Computed tomography

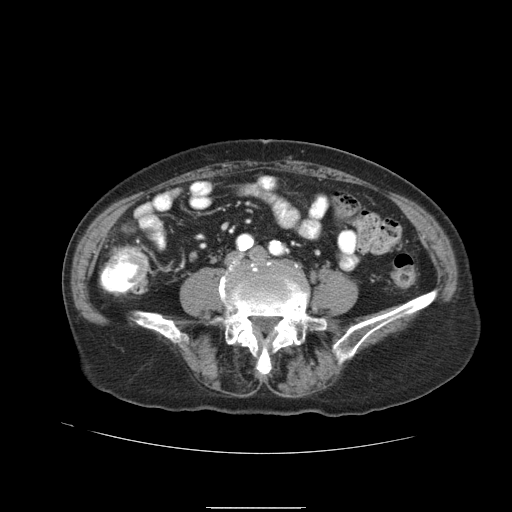 colon_tumor:
  - box=[127, 253, 147, 283]